Computed tomography; Abdomen; Slice index 28 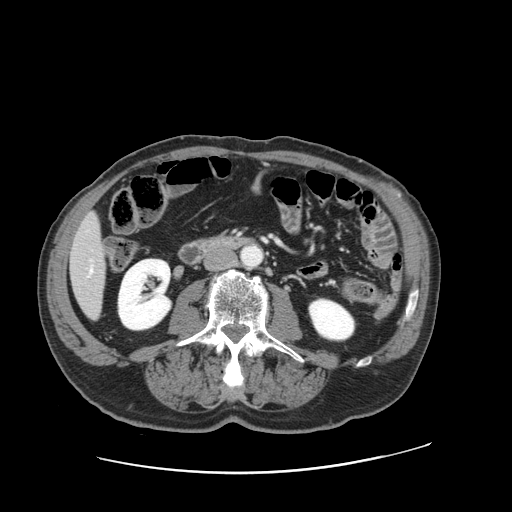

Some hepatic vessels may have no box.
hepatic vessel: [89,267,92,274], [90,260,91,261]